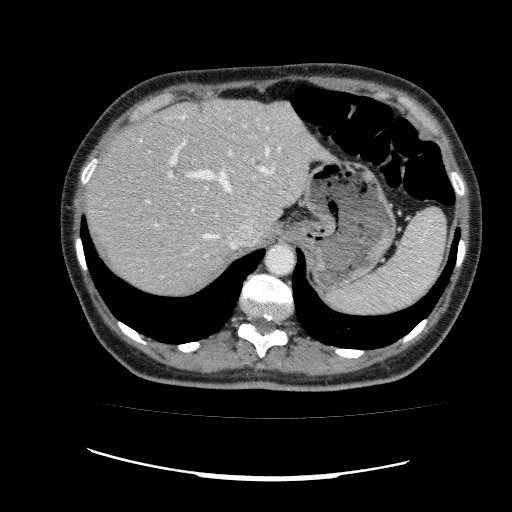

CT scan slice.
Liver — left=85, top=98, right=333, bottom=296.